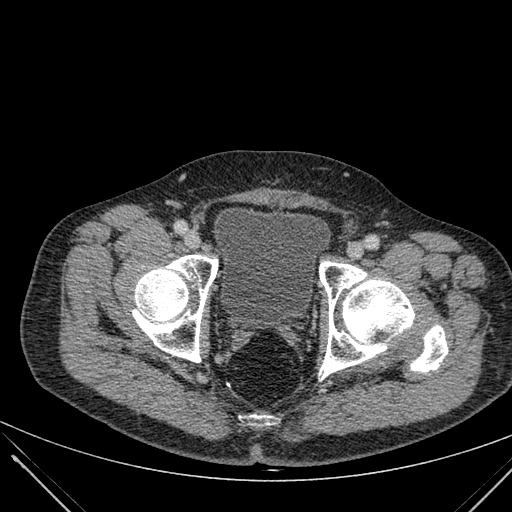

CT slice
Annotated regions:
• urinary bladder: (214,207,330,321)